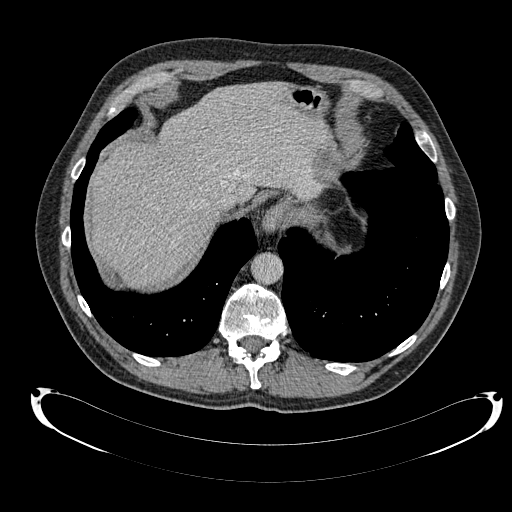 Computed tomography | 512x512

The liver is bounded by (93, 83, 327, 286).